Abdomen, Computed tomography
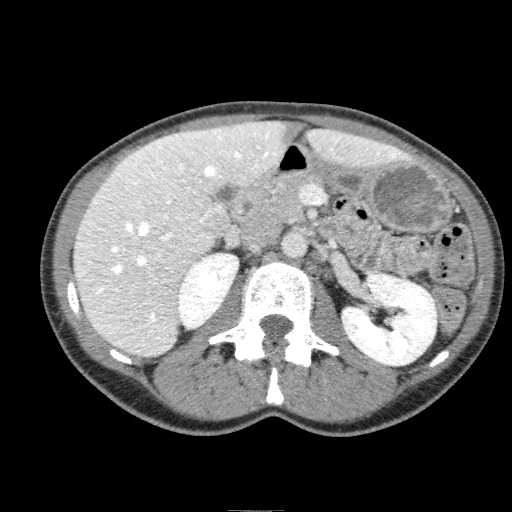

<segmentation>
  <kidney>(x1=177, y1=253, x2=237, y2=328), (x1=342, y1=274, x2=436, y2=365)</kidney>
  <liver>(x1=305, y1=128, x2=409, y2=167), (x1=73, y1=119, x2=285, y2=355)</liver>
  <hepatic_lesion>(x1=278, y1=121, x2=303, y2=145), (x1=198, y1=208, x2=228, y2=237)</hepatic_lesion>
</segmentation>